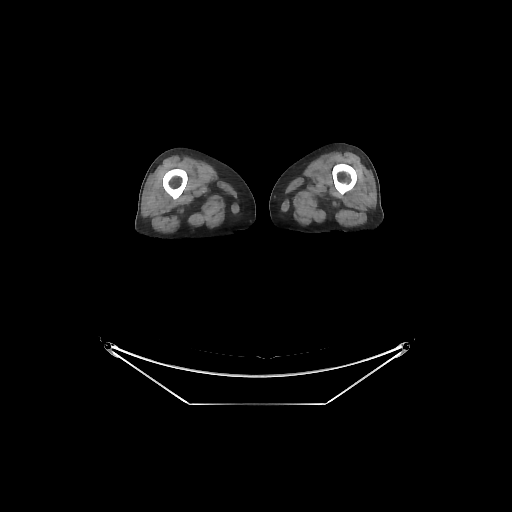
CT scan slice
bone:
  - rect(332, 164, 356, 194)
  - rect(163, 169, 187, 199)